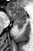

Hippocampus; MR image; 33x51

- posterior hippocampus: 15 24 23 29
- anterior hippocampus: 9 9 26 23